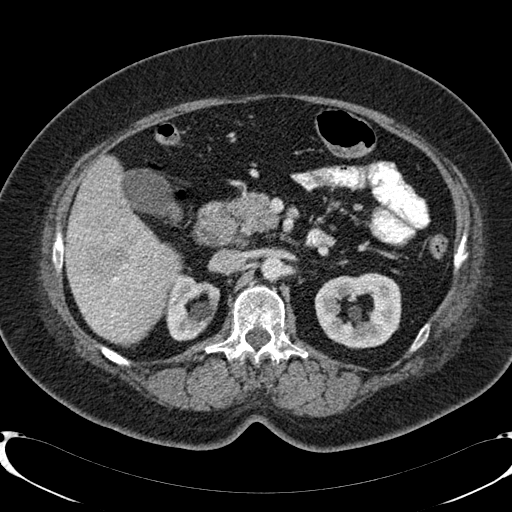
CT image
{"kidney": ["<box>165,273,219,339</box>", "<box>315,274,400,347</box>"], "liver": ["<box>67,157,179,342</box>"], "focal_liver_lesion": ["<box>87,246,125,276</box>"]}